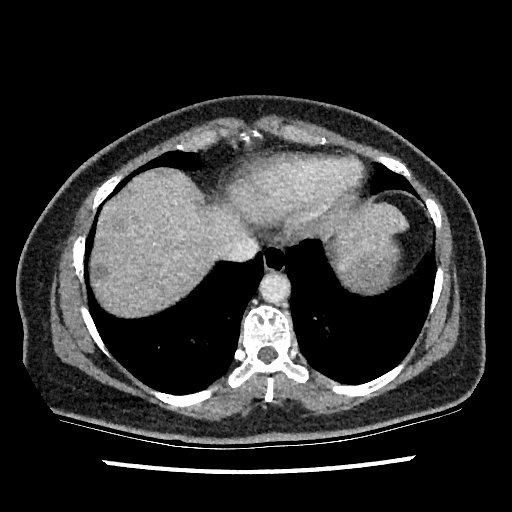
512x512 px; Computed tomography; Liver
2 liver lesion regions are located at [x1=95, y1=266, x2=107, y2=277], [x1=113, y1=220, x2=122, y2=226]. 2 liver regions are located at [x1=338, y1=205, x2=406, y2=254], [x1=91, y1=169, x2=273, y2=314].